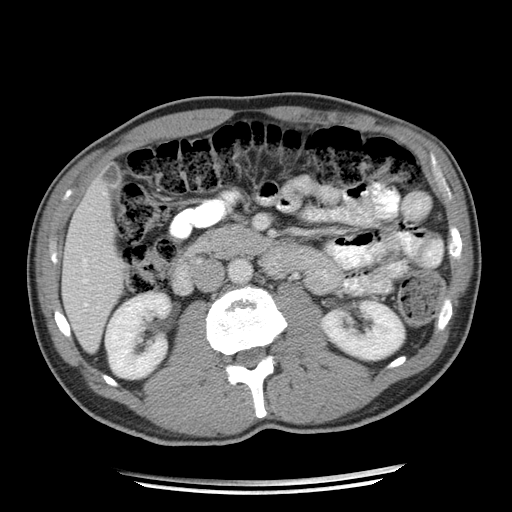

Image size 512x512, CT slice
pancreas: [207,224,265,257]